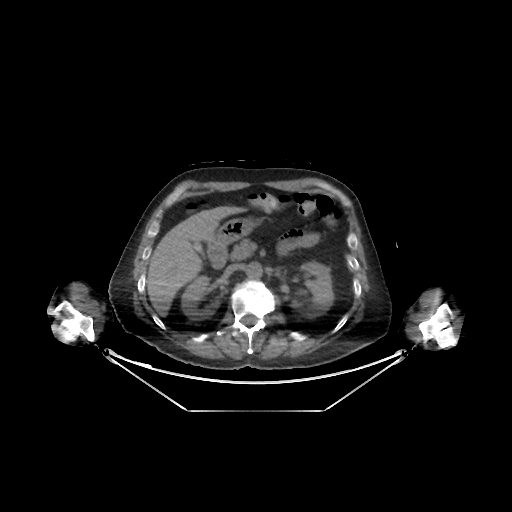
CT image

kidney: 289 259 335 318, 181 271 223 320 | liver: 145 207 245 310